Head. Slice 77/155. Image width 240 mm.
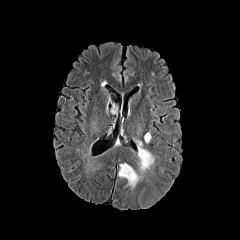
FLAIR MR.
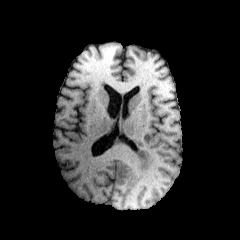
T1-weighted magnetic resonance.
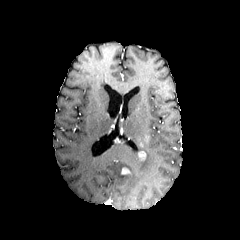
Post-contrast T1-weighted MR.
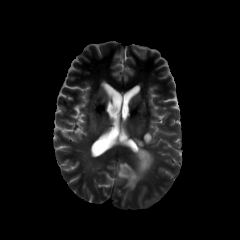
T2-weighted magnetic resonance.
{"edema": ["<box>143,129,151,144</box>", "<box>117,151,153,189</box>", "<box>134,138,145,151</box>"], "enhancing_tumor": ["<box>137,151,146,160</box>", "<box>121,167,130,174</box>"]}